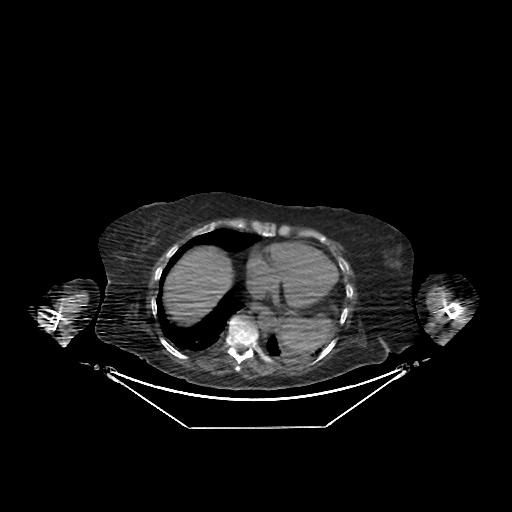

CT scan slice, 512x512
Liver = 163, 246, 234, 326.